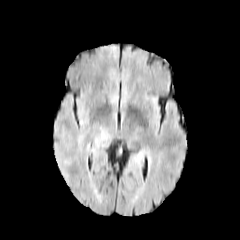
FLAIR MRI.
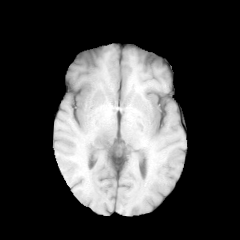
T1-weighted MR image.
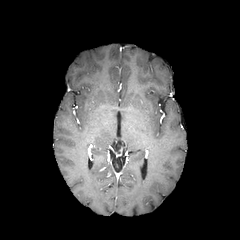
Post-contrast T1-weighted MR image.
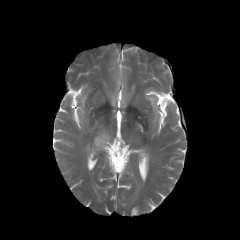
T2-weighted MRI.
Edema at 95, 135, 108, 144.